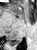

MR, 37x50
posterior_hippocampus:
  - region(10, 39, 20, 44)